FLAIR MRI.
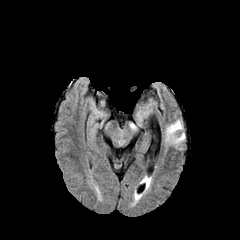
T1-weighted MRI.
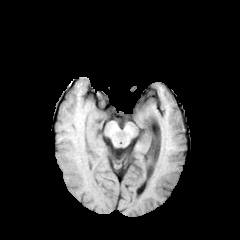
Post-contrast T1-weighted MRI.
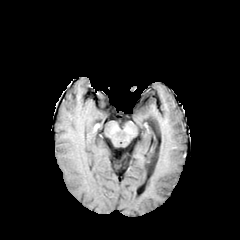
T2-weighted MR.
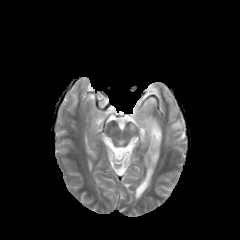
The edema lies within rect(165, 120, 184, 144).